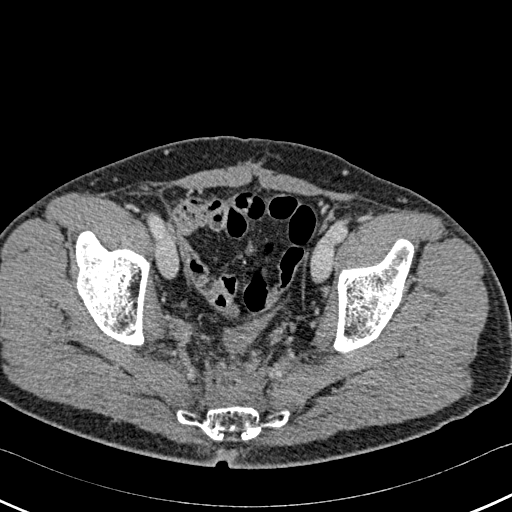
CT; Image size 512x512

3 bone regions appear at [334,239,413,352], [177,406,289,441], [76,231,148,344].